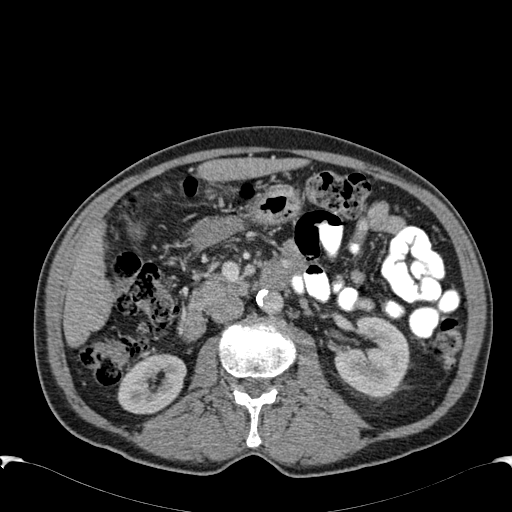
CT

kidney: box(118, 354, 185, 413); box(335, 317, 408, 396) | liver: box(198, 158, 307, 180); box(64, 226, 114, 345)